FLAIR MR.
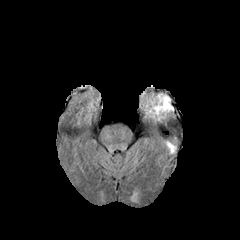
T1-weighted MR image.
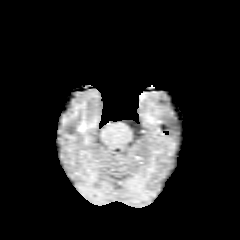
Post-contrast T1-weighted MR image.
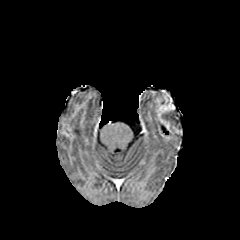
T2-weighted magnetic resonance.
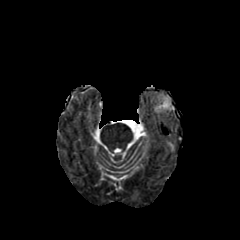
The enhancing tumor appears at 154 92 174 118. The edema is located at 167 142 175 153.